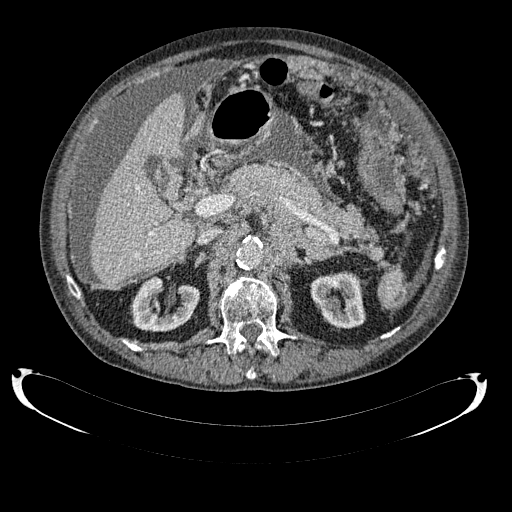 CT scan slice
Kidney: bounding box <bbox>311, 273, 364, 327</bbox>, <bbox>132, 277, 199, 330</bbox>.
Liver: bounding box <bbox>90, 93, 194, 286</bbox>.